MRI slice, Image width 35 mm, Hippocampus, Slice index 29 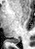
<segmentation>
  <posterior_hippocampus>box(8, 39, 19, 42)</posterior_hippocampus>
</segmentation>